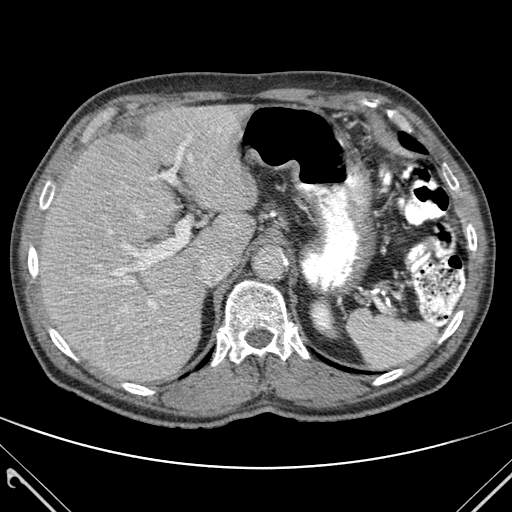 CT scan slice

Kidney at <box>313,304,329,329</box>.
Bone at <box>439,311,462,342</box>, <box>444,164,458,189</box>, <box>212,281,309,365</box>, <box>40,182,53,210</box>, <box>28,246,37,276</box>, <box>374,369,401,384</box>, <box>467,225,476,250</box>, <box>50,329,76,359</box>, <box>123,383,153,395</box>.
Lung at <box>399,132,426,153</box>.
Liver at <box>41,104,256,383</box>.